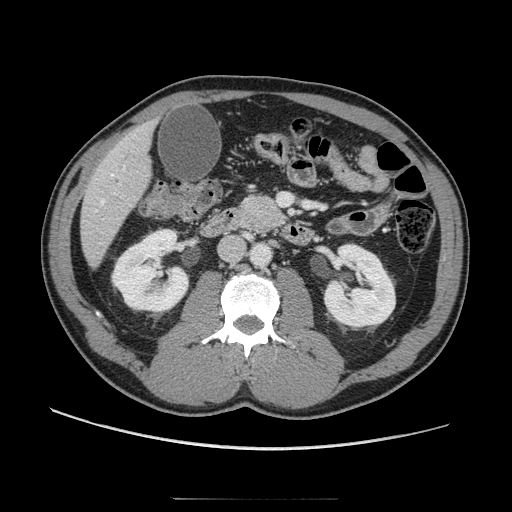 Abdomen; Image size 512x512; CT
Pancreas at <box>232,193,288,237</box>.